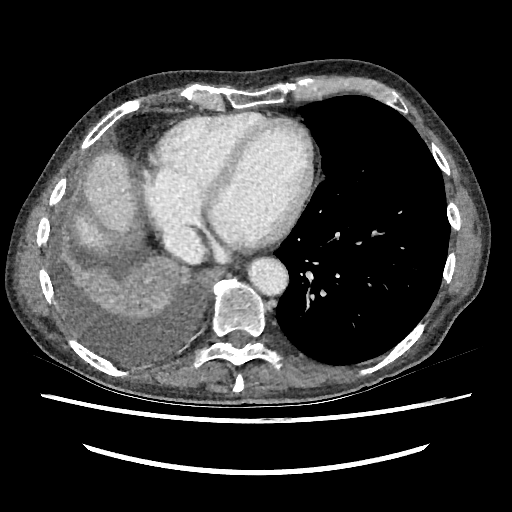
Computed tomography, Liver

{"liver": ["(73,152,135,251)"]}